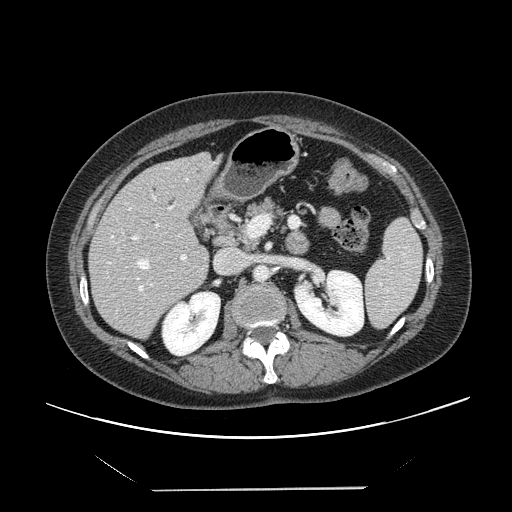
CT scan slice. Abdomen.

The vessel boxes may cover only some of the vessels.
<segmentation>
  <hepatic_vessel>[132, 235, 139, 239], [108, 261, 111, 264], [109, 235, 120, 242], [177, 235, 182, 237], [168, 204, 174, 210], [152, 195, 156, 200], [180, 254, 187, 261], [135, 277, 153, 295], [247, 215, 261, 237], [186, 179, 187, 180], [126, 203, 132, 210], [155, 223, 159, 227], [135, 257, 150, 270], [215, 249, 243, 273]</hepatic_vessel>
</segmentation>